MR, Medial temporal lobe
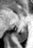 <segmentation>
  <posterior_hippocampus>(15, 28, 27, 41)</posterior_hippocampus>
</segmentation>